Brain, Slice 82/155
FLAIR magnetic resonance.
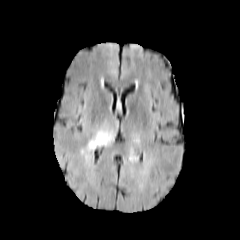
T1-weighted magnetic resonance.
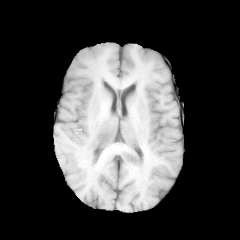
Post-contrast T1-weighted MR image.
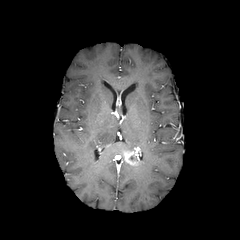
T2-weighted MR image.
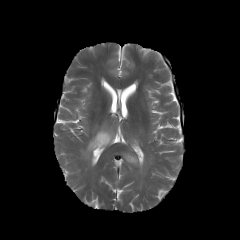
The edema is at x1=80 y1=129 x2=114 y2=155. The enhancing tumor appears at x1=122 y1=150 x2=140 y2=166.